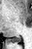

Magnetic resonance. 32x49. Medial temporal lobe.
Annotated regions:
• posterior hippocampus: (9, 36, 20, 43)